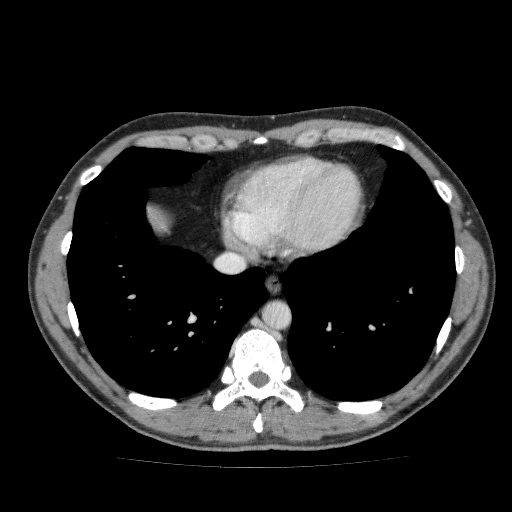
CT scan slice
Liver — 145, 203, 171, 231.